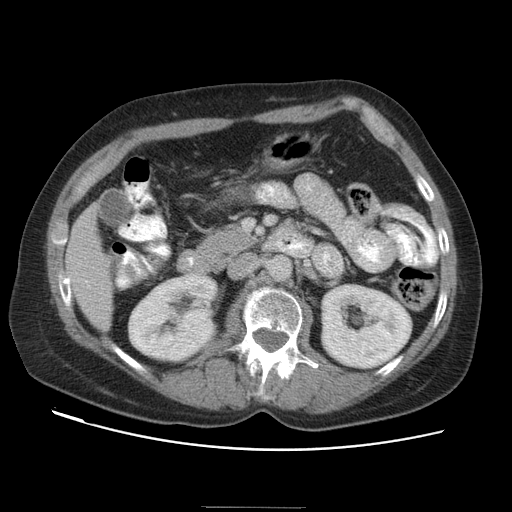
Abdomen, 512x512, CT image
<segmentation>
  <pancreas><bbox>191, 224, 259, 277</bbox></pancreas>
</segmentation>